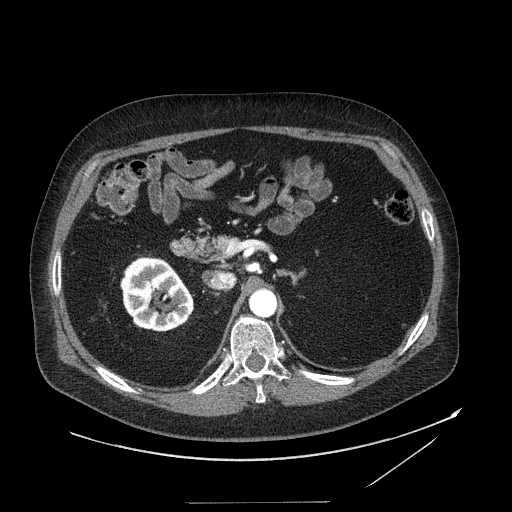 Abdomen. Computed tomography. 512x512.

The pancreas is bounded by 192 234 230 263.